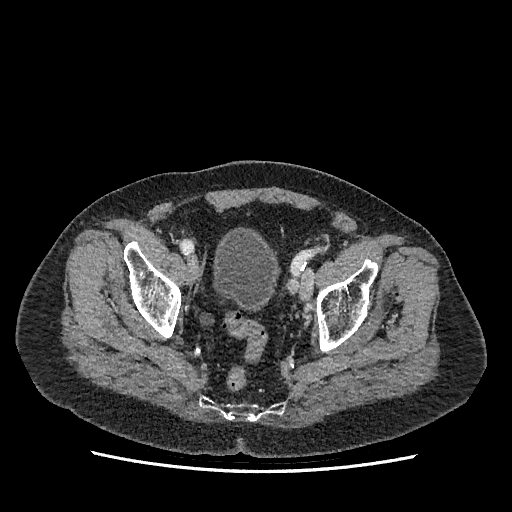

CT.
urinary bladder: [213,232,274,310]